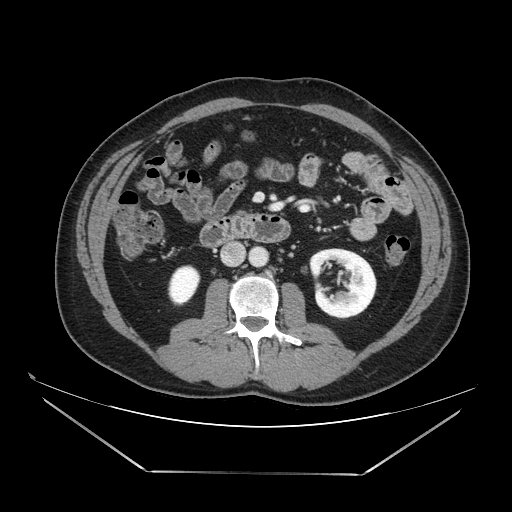

Image size 512x512. CT scan slice.
pancreas: 234 210 247 216